Hippocampus | MR | Field of view 35x49 mm

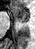 <segmentation>
  <anterior_hippocampus>[10, 7, 28, 20]</anterior_hippocampus>
  <posterior_hippocampus>[20, 21, 27, 22]</posterior_hippocampus>
</segmentation>